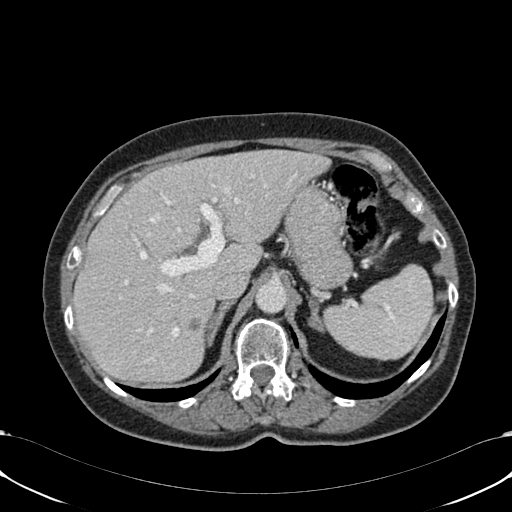
CT slice, Liver
Liver = {"x1": 73, "y1": 151, "x2": 330, "y2": 383}.
Focal liver lesion = {"x1": 190, "y1": 319, "x2": 199, "y2": 330}.